Brain
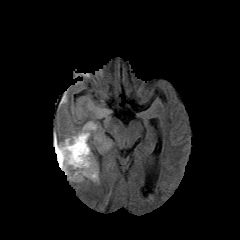
FLAIR magnetic resonance.
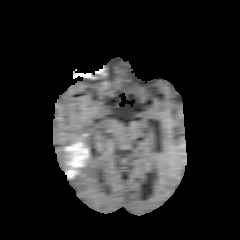
Same slice, T1-weighted MR.
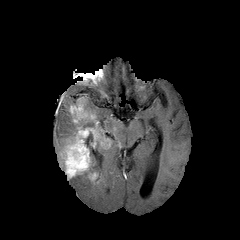
Post-contrast T1-weighted magnetic resonance.
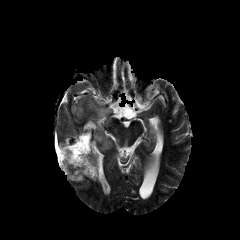
T2-weighted MR.
Enhancing tumor: box=[57, 120, 109, 179].
Non-enhancing tumor core: box=[84, 132, 97, 157]; box=[54, 140, 65, 154].
Edema: box=[58, 128, 77, 142]; box=[70, 174, 89, 182]; box=[92, 139, 112, 179]; box=[82, 102, 109, 127].